MRI | Slice index 83
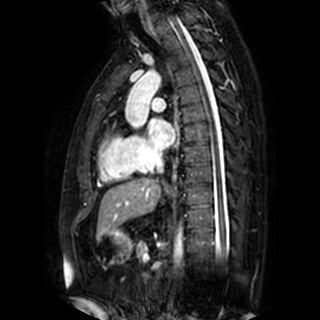 Left atrium: 148, 117, 174, 149.